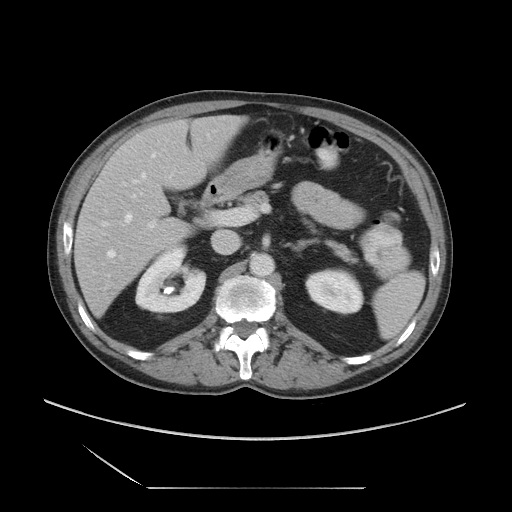
Abdomen. CT image.

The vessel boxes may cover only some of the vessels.
10 hepatic vessel regions are bounded by box(125, 213, 131, 222); box(108, 250, 114, 257); box(152, 153, 155, 157); box(102, 221, 107, 225); box(142, 173, 145, 178); box(132, 179, 138, 183); box(170, 174, 172, 177); box(132, 194, 134, 196); box(148, 220, 155, 227); box(208, 135, 209, 138).